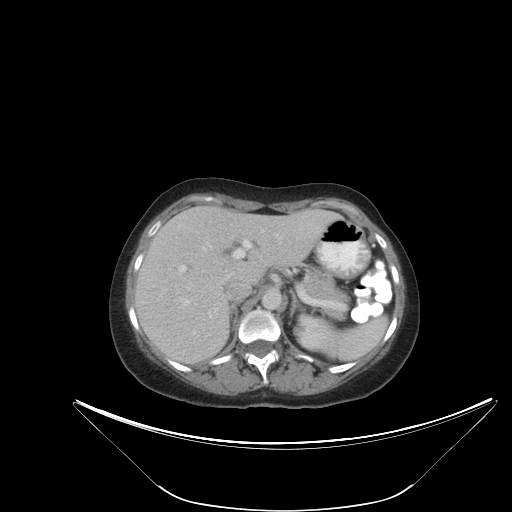
CT image. Abdomen. Image size 512x512. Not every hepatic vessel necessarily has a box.
Hepatic vessel — box=[234, 241, 250, 257]; box=[180, 265, 185, 270].